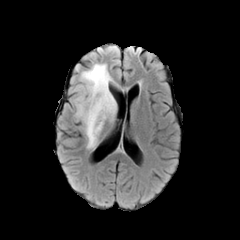
FLAIR magnetic resonance.
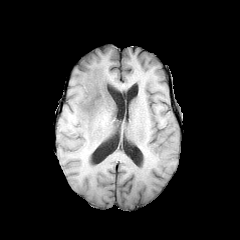
Same slice, T1-weighted magnetic resonance.
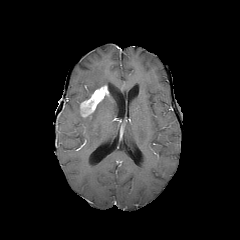
Post-contrast T1-weighted magnetic resonance.
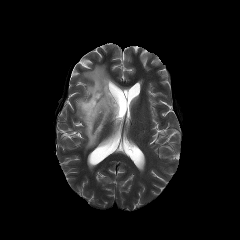
T2-weighted MR of the same slice.
240x240 px
* edema: 75, 64, 115, 148
* enhancing tumor: 80, 85, 109, 117